CT, Slice 115/266 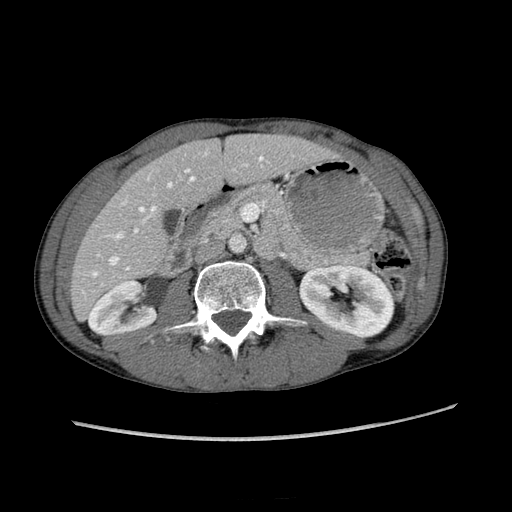

Annotated regions:
• kidney: 89,281,154,332; 298,265,392,336
• liver: 67,134,335,321